FLAIR magnetic resonance.
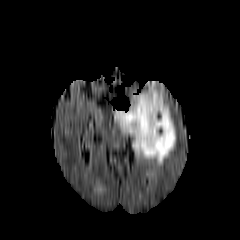
T1-weighted magnetic resonance.
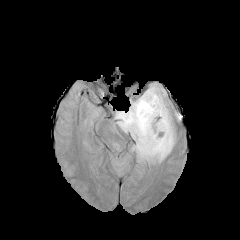
Post-contrast T1-weighted MRI.
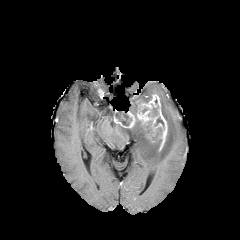
T2-weighted magnetic resonance.
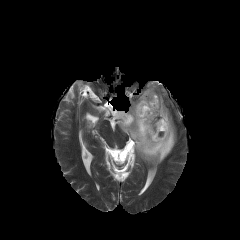
Brain
The edema is at (left=118, top=82, right=176, bottom=164). The enhancing tumor is located at (left=114, top=93, right=167, bottom=149). 2 non-enhancing tumor core regions are bounded by (left=115, top=110, right=131, bottom=125), (left=142, top=122, right=162, bottom=150).